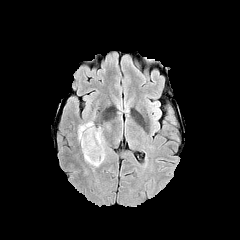
FLAIR MRI.
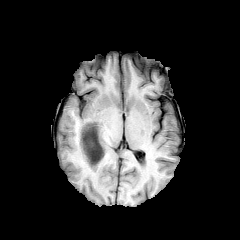
T1-weighted MR image.
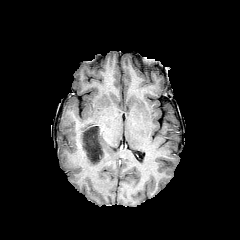
Post-contrast T1-weighted MRI of the same slice.
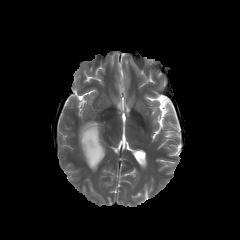
T2-weighted magnetic resonance of the same slice.
The non-enhancing tumor core is at 82,125,102,162. 3 edema regions are bounded by 78,120,94,149; 152,104,159,113; 84,126,107,170.